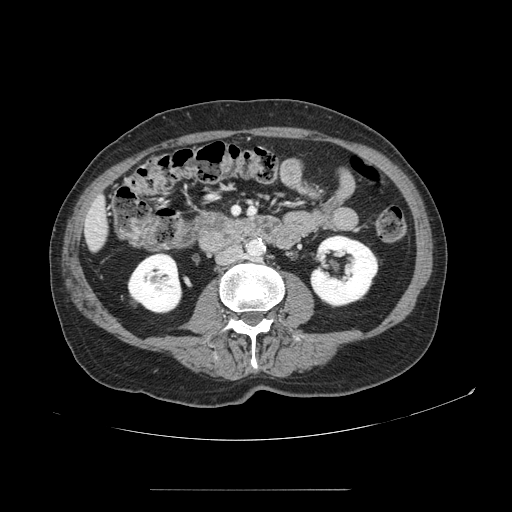 512x512 px, CT slice, Abdomen
Pancreas — 195,210,244,250.